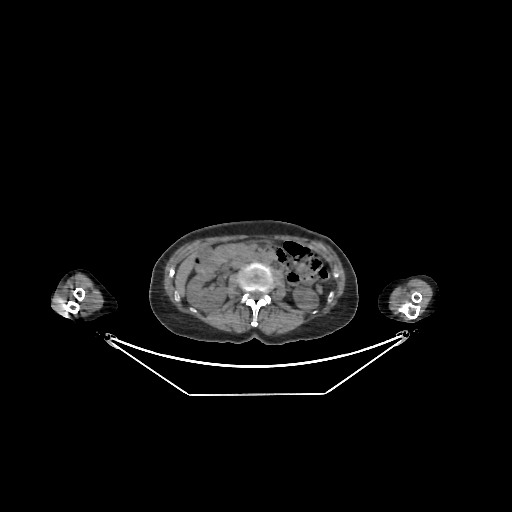 CT image. Image size 512x512.

Annotated regions:
* kidney: box(186, 270, 228, 310); box(292, 285, 318, 312)
* liver: box(175, 253, 195, 294)